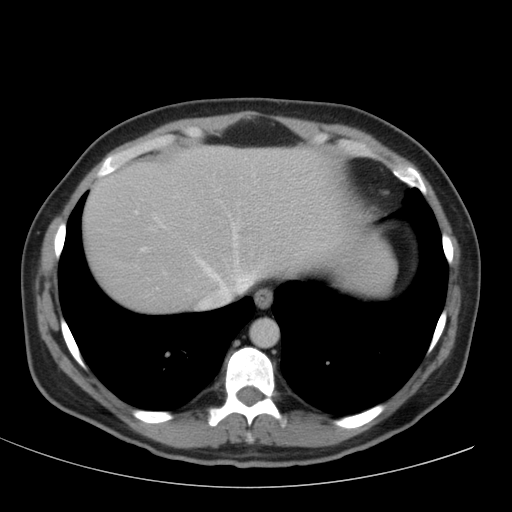 CT

Liver: bbox=[84, 146, 358, 311]; bbox=[355, 243, 390, 279].